Slice index 293. Brain. CT. 512x512 px.

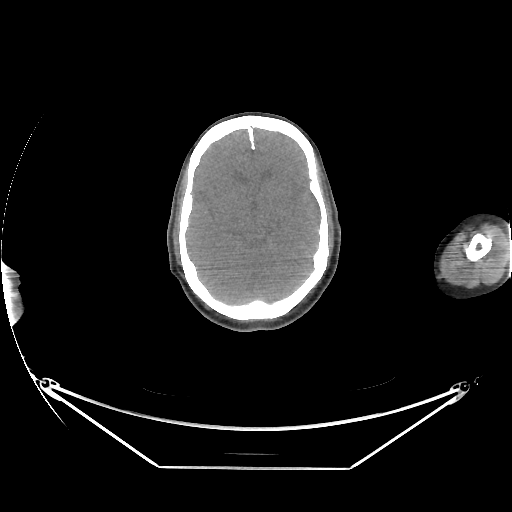
- brain: left=185, top=128, right=321, bottom=305